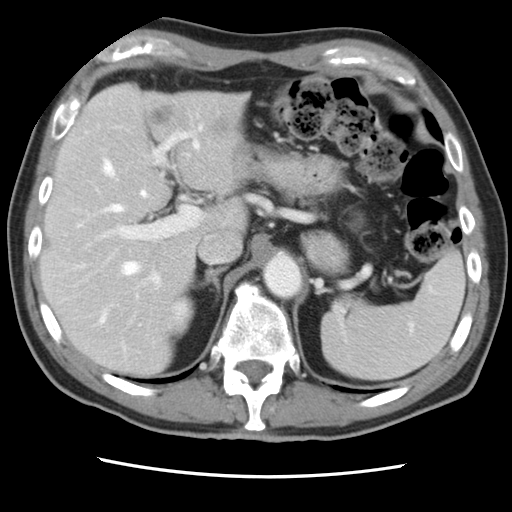
CT scan slice, Liver
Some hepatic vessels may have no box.
2 liver tumor regions appear at x1=213, y1=117, x2=234, y2=132; x1=150, y1=105, x2=172, y2=124. 15 hepatic vessel regions are located at x1=141, y1=190, x2=145, y2=195; x1=109, y1=205, x2=124, y2=211; x1=152, y1=220, x2=181, y2=231; x1=154, y1=150, x2=157, y2=153; x1=78, y1=224, x2=81, y2=226; x1=76, y1=264, x2=84, y2=267; x1=118, y1=226, x2=128, y2=236; x1=155, y1=157, x2=160, y2=163; x1=101, y1=312, x2=106, y2=322; x1=103, y1=161, x2=113, y2=175; x1=199, y1=126, x2=202, y2=129; x1=150, y1=274, x2=160, y2=284; x1=168, y1=131, x2=198, y2=148; x1=123, y1=262, x2=139, y2=274; x1=123, y1=345, x2=125, y2=348.